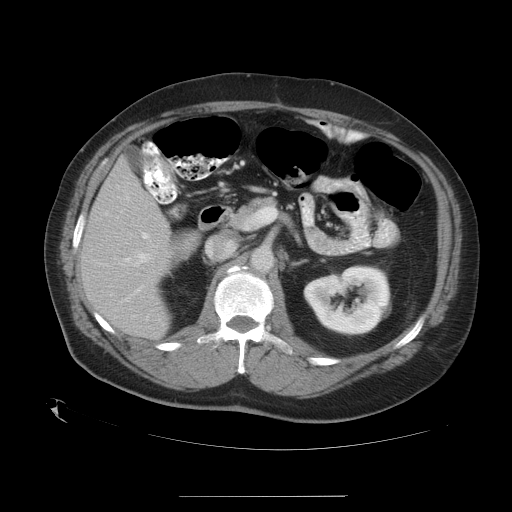 CT scan slice

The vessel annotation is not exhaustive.
6 hepatic vessel regions are bounded by box=[137, 254, 138, 260]; box=[140, 253, 144, 253]; box=[147, 235, 148, 237]; box=[147, 254, 149, 258]; box=[118, 258, 138, 266]; box=[126, 197, 128, 199].